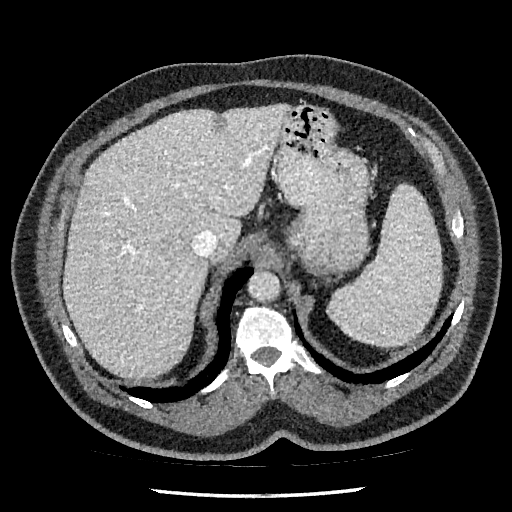

CT
<segmentation>
  <focal_liver_lesion>l=215, t=115, r=228, b=132</focal_liver_lesion>
  <liver>l=63, t=105, r=288, b=377</liver>
</segmentation>